CT slice | Liver | Slice 101/143
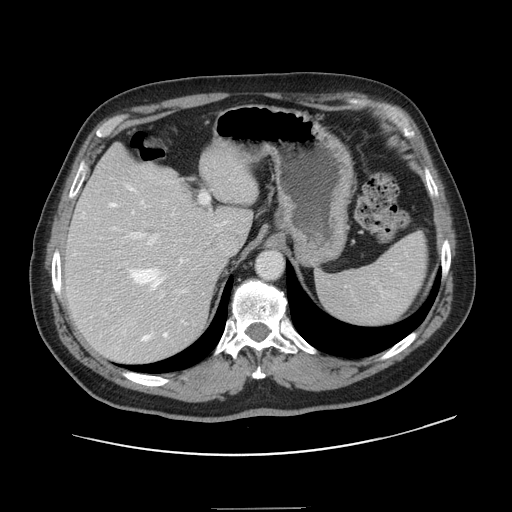
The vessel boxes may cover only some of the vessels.
hepatic vessel: {"x1": 182, "y1": 290, "x2": 186, "y2": 292}, {"x1": 148, "y1": 237, "x2": 155, "y2": 243}, {"x1": 143, "y1": 335, "x2": 150, "y2": 340}, {"x1": 132, "y1": 211, "x2": 133, "y2": 212}, {"x1": 142, "y1": 202, "x2": 143, "y2": 204}, {"x1": 180, "y1": 259, "x2": 186, "y2": 261}, {"x1": 131, "y1": 269, "x2": 162, "y2": 287}, {"x1": 128, "y1": 186, "x2": 134, "y2": 190}, {"x1": 202, "y1": 195, "x2": 208, "y2": 202}, {"x1": 163, "y1": 333, "x2": 166, "y2": 336}, {"x1": 109, "y1": 203, "x2": 116, "y2": 206}, {"x1": 131, "y1": 232, "x2": 141, "y2": 237}